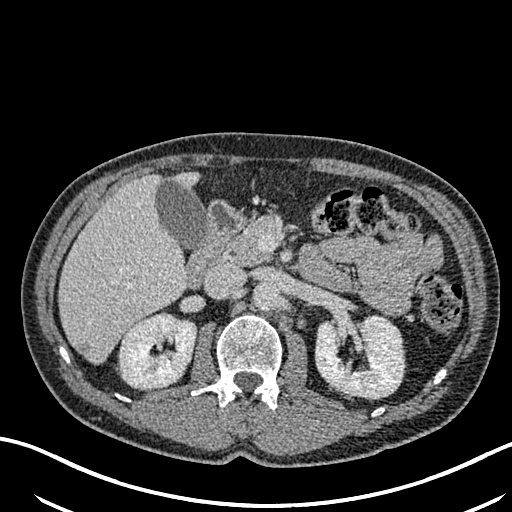
CT image, Liver

<segmentation>
  <liver_lesion>[x1=75, y1=341, x2=91, y2=357]</liver_lesion>
  <liver>[x1=59, y1=176, x2=186, y2=362], [x1=178, y1=173, x2=196, y2=187]</liver>
  <kidney>[x1=120, y1=315, x2=195, y2=387], [x1=316, y1=316, x2=403, y2=397]</kidney>
</segmentation>